Brain, Slice 119 of 155
FLAIR MRI.
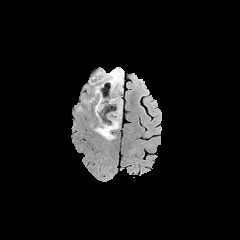
T1-weighted MR.
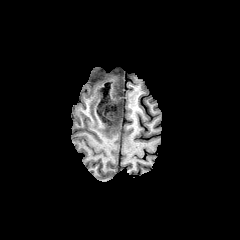
Post-contrast T1-weighted magnetic resonance.
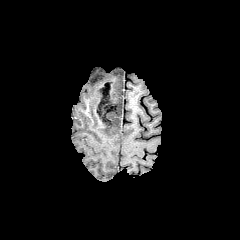
T2-weighted magnetic resonance.
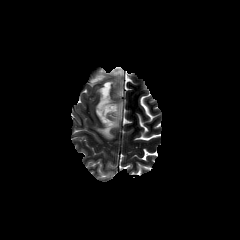
3 non-enhancing tumor core regions appear at 112 110 121 118, 98 120 113 128, 95 96 111 113. 2 edema regions appear at 92 68 123 109, 95 110 121 139.